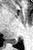
Medial temporal lobe; MRI slice
Posterior hippocampus — region(7, 40, 17, 43).